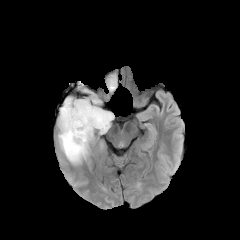
FLAIR MR image.
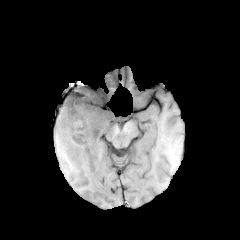
T1-weighted MR image of the same slice.
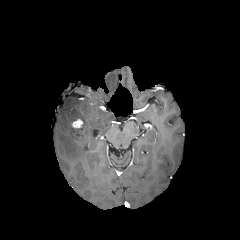
Same slice, post-contrast T1-weighted MR.
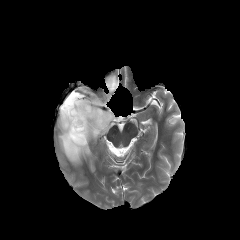
Same slice, T2-weighted MRI.
Head
Edema = bbox=[107, 76, 116, 91]; bbox=[58, 96, 113, 164].
Non-enhancing tumor core = bbox=[67, 92, 105, 140].
Enhancing tumor = bbox=[72, 118, 83, 127].